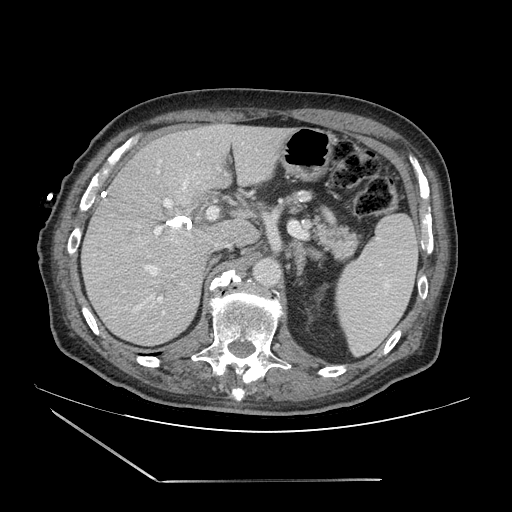

Abdomen | CT image | 512x512 px

<segmentation>
  <pancreas>314, 217, 360, 262</pancreas>
</segmentation>